Field of view 240 mm wide, 1.00 mm slice spacing, Slice 89/155, Brain
FLAIR MRI.
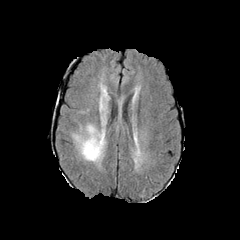
T1-weighted MR.
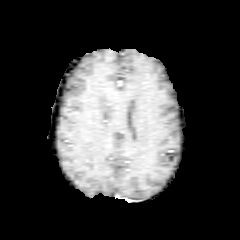
Post-contrast T1-weighted magnetic resonance.
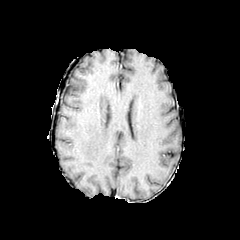
T2-weighted MR.
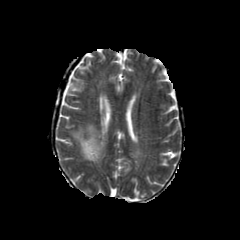
Edema — box(74, 125, 105, 161).